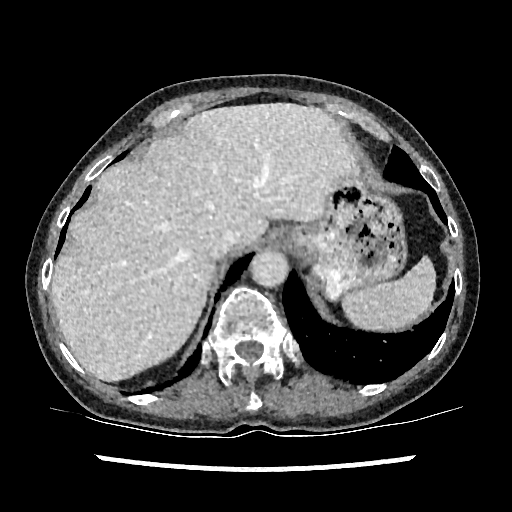

CT image.

Liver at bbox=[53, 104, 354, 379].